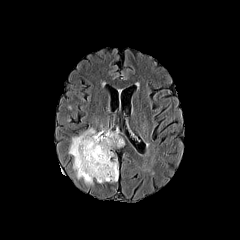
FLAIR magnetic resonance.
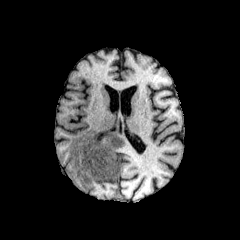
Same slice, T1-weighted MR.
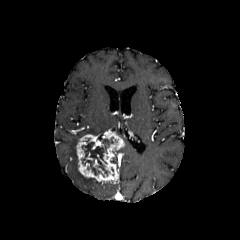
Post-contrast T1-weighted MR image.
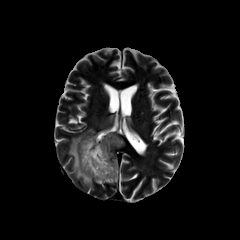
T2-weighted MR of the same slice.
Non-enhancing tumor core: bounding box bbox=[102, 137, 113, 150]; bbox=[80, 137, 109, 176].
Enhancing tumor: bounding box bbox=[76, 130, 124, 183].
Edema: bounding box bbox=[68, 128, 96, 186].